CT image. Abdomen.
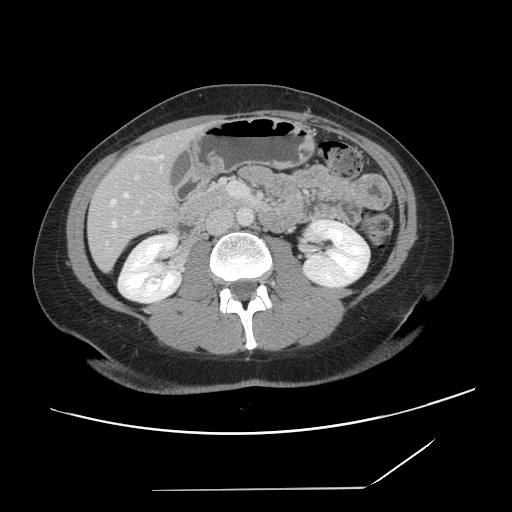 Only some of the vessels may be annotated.
{
  "hepatic_vessel": [
    "bbox=[151, 155, 162, 160]",
    "bbox=[135, 176, 138, 178]",
    "bbox=[136, 211, 138, 213]",
    "bbox=[111, 200, 115, 205]",
    "bbox=[106, 242, 107, 243]",
    "bbox=[112, 221, 116, 227]",
    "bbox=[125, 193, 127, 197]"
  ]
}